Field of view 403 mm wide, 5.00 mm slice spacing; Slice 18/37; Computed tomography; Abdomen 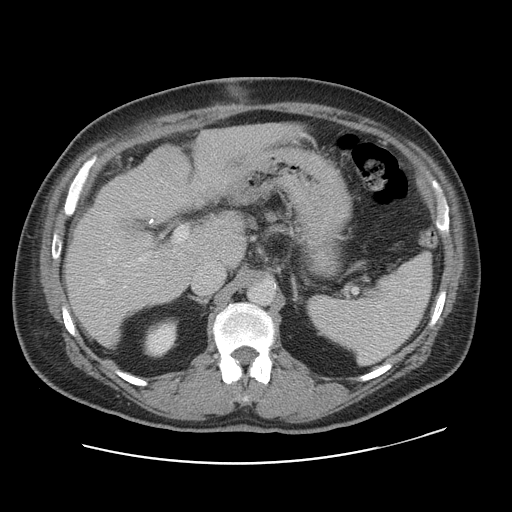 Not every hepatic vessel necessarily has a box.
Findings:
• hepatic vessel: (left=201, top=185, right=206, bottom=188), (left=154, top=261, right=157, bottom=264), (left=124, top=279, right=127, bottom=287), (left=177, top=195, right=187, bottom=200), (left=121, top=260, right=135, bottom=266), (left=173, top=248, right=175, bottom=252), (left=98, top=278, right=105, bottom=283), (left=151, top=209, right=154, bottom=215), (left=135, top=273, right=138, bottom=275), (left=174, top=225, right=187, bottom=242), (left=138, top=252, right=149, bottom=262), (left=215, top=254, right=217, bottom=256)